FLAIR MR image.
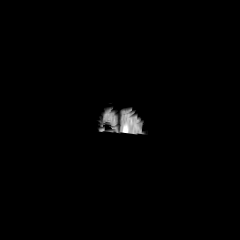
T1-weighted MRI.
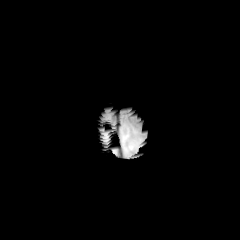
Post-contrast T1-weighted magnetic resonance.
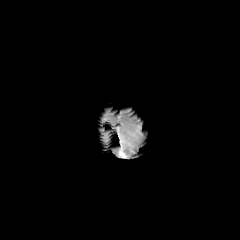
T2-weighted MRI.
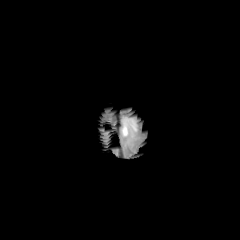
edema: {"x1": 122, "y1": 117, "x2": 137, "y2": 135}